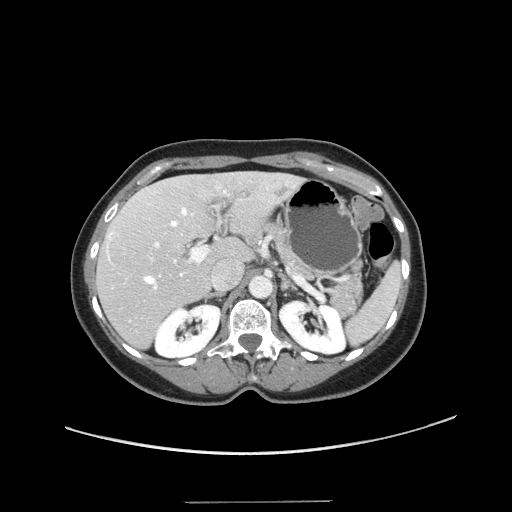 CT scan slice. Image size 512x512.

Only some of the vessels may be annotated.
<segmentation>
  <hepatic_vessel>210 263 229 288, 155 242 158 245, 182 208 186 213, 191 244 208 261, 107 233 111 243, 171 221 176 225, 108 251 108 255, 146 276 156 288, 236 261 240 271, 181 273 183 274</hepatic_vessel>
</segmentation>